Brain
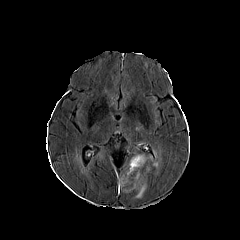
FLAIR MR.
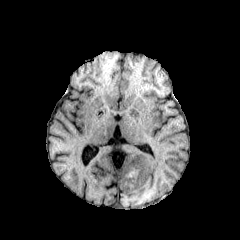
T1-weighted MRI of the same slice.
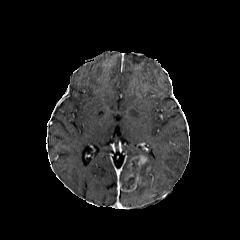
Post-contrast T1-weighted MR of the same slice.
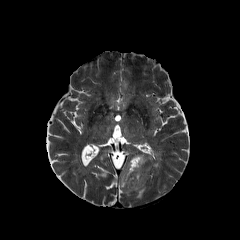
T2-weighted MRI.
Edema = [135,183,147,198], [146,147,161,173].
Enhancing tumor = [121,154,149,180], [119,173,145,192].
Non-enhancing tumor core = [121,157,155,189].